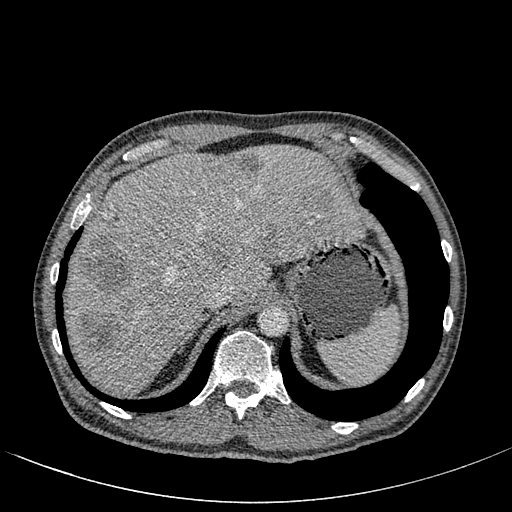

CT scan slice | 512x512
{
  "liver": [
    "left=67, top=145, right=365, bottom=394"
  ],
  "liver_lesion": [
    "left=260, top=232, right=279, bottom=250",
    "left=313, top=191, right=331, bottom=209",
    "left=110, top=216, right=118, bottom=222",
    "left=205, top=152, right=262, bottom=187",
    "left=79, top=311, right=122, bottom=352",
    "left=83, top=237, right=130, bottom=293",
    "left=208, top=239, right=232, bottom=264"
  ]
}